CT slice, Liver
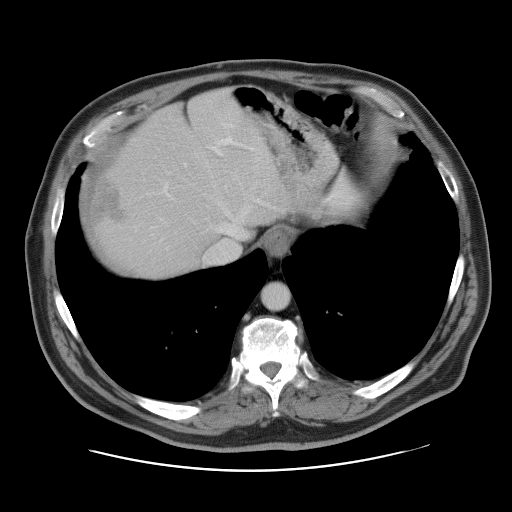

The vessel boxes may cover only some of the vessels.
• liver tumor: {"x1": 91, "y1": 178, "x2": 129, "y2": 225}
• hepatic vessel: {"x1": 251, "y1": 198, "x2": 267, "y2": 204}, {"x1": 163, "y1": 186, "x2": 166, "y2": 192}, {"x1": 203, "y1": 200, "x2": 250, "y2": 262}, {"x1": 224, "y1": 124, "x2": 234, "y2": 127}, {"x1": 210, "y1": 136, "x2": 237, "y2": 153}